FLAIR MR.
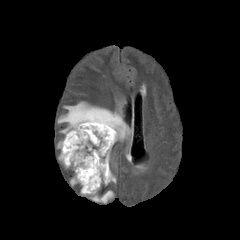
T1-weighted MRI.
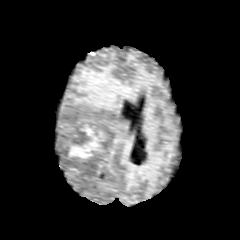
Post-contrast T1-weighted MR.
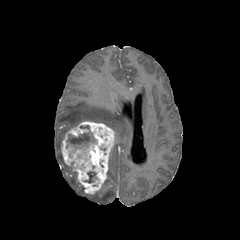
T2-weighted MR image.
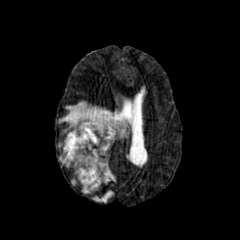
Brain
{
  "enhancing_tumor": [
    "(x1=60, y1=120, x2=116, y2=194)"
  ],
  "non-enhancing_tumor_core": [
    "(x1=68, y1=134, x2=94, y2=144)"
  ],
  "edema": [
    "(x1=105, y1=164, x2=116, y2=185)",
    "(x1=58, y1=102, x2=128, y2=141)",
    "(x1=70, y1=177, x2=77, y2=185)",
    "(x1=90, y1=190, x2=113, y2=203)"
  ]
}